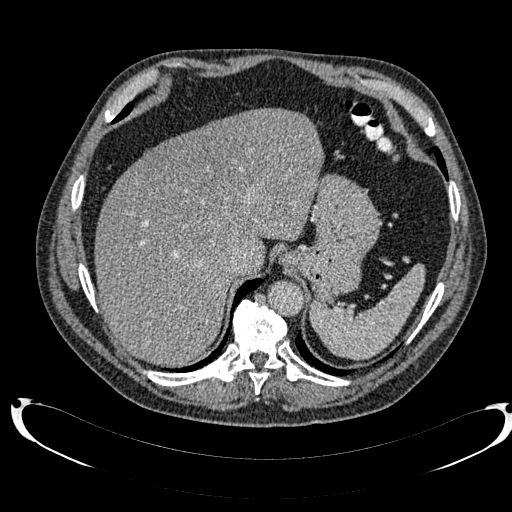
CT slice

Liver: (x1=95, y1=109, x2=322, y2=364), (x1=149, y1=138, x2=175, y2=151).
Focal liver lesion: (x1=137, y1=115, x2=267, y2=220).